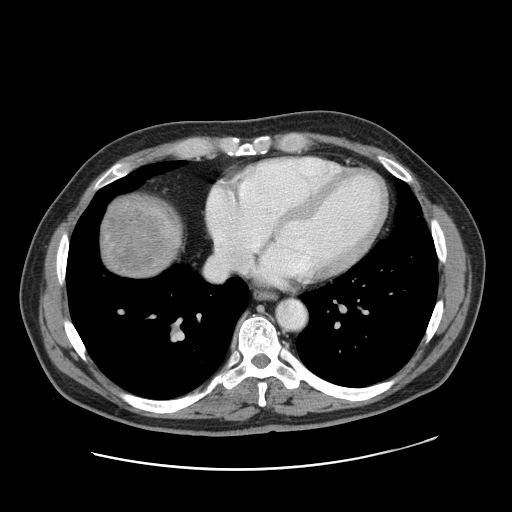 Computed tomography | 512x512 | Abdomen

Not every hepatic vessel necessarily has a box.
Liver tumor: (104,196,163,275).